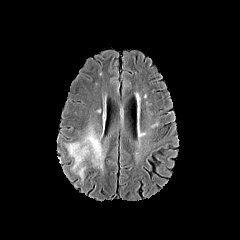
FLAIR MRI.
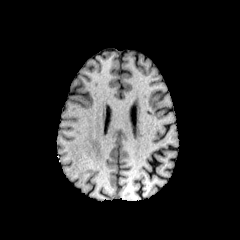
T1-weighted MRI.
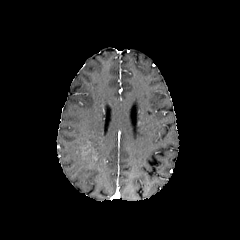
Post-contrast T1-weighted MR image.
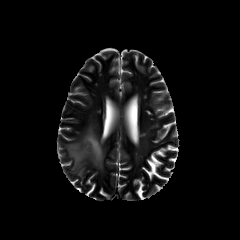
T2-weighted magnetic resonance of the same slice.
Head | Image size 240x240
edema: [65,126,104,181]